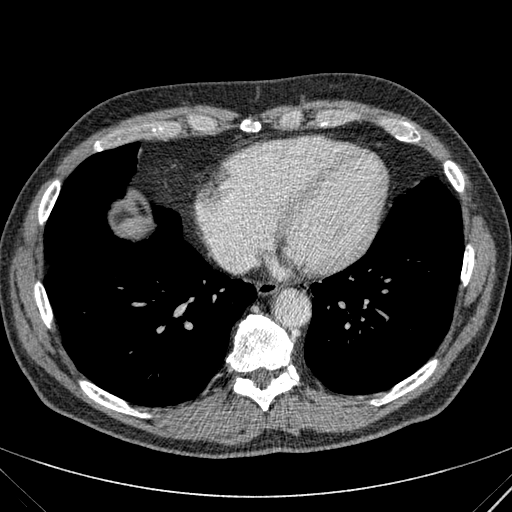
512x512 px; CT slice; Abdomen
Liver at bbox=[121, 218, 145, 235].